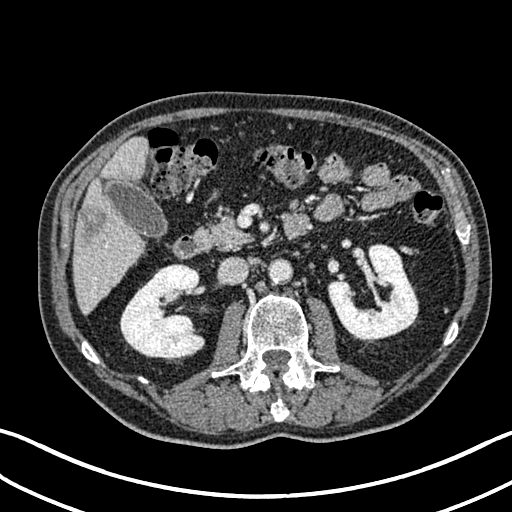

Abdomen, CT
focal liver lesion: rect(81, 206, 105, 238) | liver: rect(74, 138, 147, 313) | kidney: rect(329, 245, 417, 338); rect(121, 265, 203, 357)